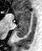 MR. posterior hippocampus: 17, 24, 28, 37 | anterior hippocampus: 15, 7, 30, 23